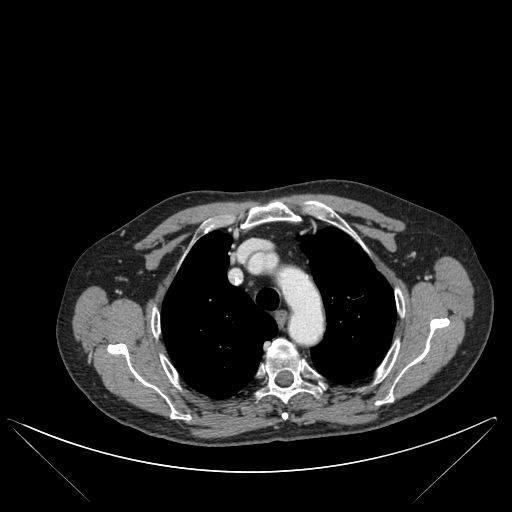
512x512. Thorax. CT.

{
  "lung": [
    "298,228,395,382",
    "161,231,278,398"
  ],
  "bone": [
    "241,202,300,228",
    "151,307,160,336",
    "256,339,324,402",
    "160,355,179,387",
    "395,289,404,315",
    "305,201,334,223",
    "375,318,449,404",
    "374,340,399,382",
    "107,343,190,419"
  ]
}